240x240 px, Brain, Slice 57/155
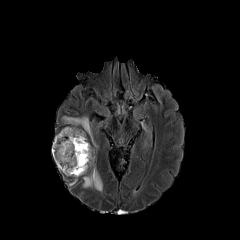
FLAIR MR image.
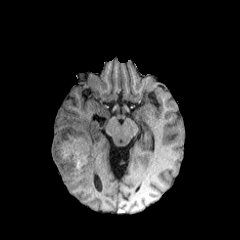
T1-weighted MR image of the same slice.
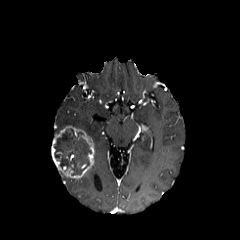
Post-contrast T1-weighted MRI.
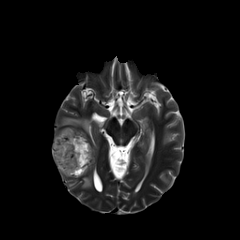
T2-weighted MR.
<segmentation>
  <enhancing_tumor>region(53, 126, 95, 178); region(52, 149, 66, 172)</enhancing_tumor>
  <edema>region(62, 116, 92, 137); region(83, 169, 102, 193)</edema>
  <non-enhancing_tumor_core>region(53, 129, 91, 175)</non-enhancing_tumor_core>
</segmentation>